CT. Image size 512x512. 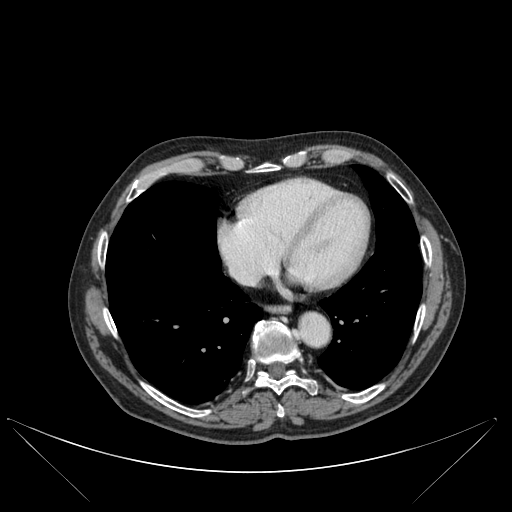

Segmented structures:
- lung: [318, 165, 421, 389], [106, 181, 262, 403]
- bone: [297, 356, 308, 373], [255, 165, 278, 171], [342, 384, 384, 403], [414, 305, 425, 335], [255, 370, 317, 394], [402, 192, 411, 201], [103, 309, 116, 335], [277, 406, 283, 416], [244, 321, 298, 380], [97, 232, 107, 265], [127, 176, 152, 201], [141, 383, 209, 416], [421, 236, 431, 264]